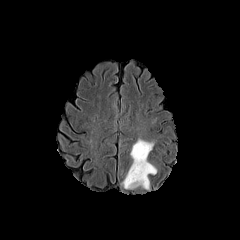
FLAIR magnetic resonance.
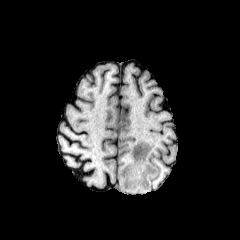
T1-weighted MR image.
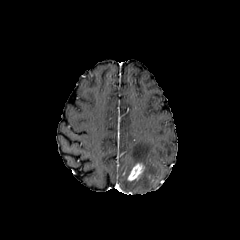
Post-contrast T1-weighted MR image of the same slice.
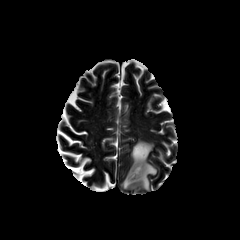
T2-weighted MR image of the same slice.
edema:
  - <box>121,139,156,189</box>
enhancing_tumor:
  - <box>127,161,145,181</box>